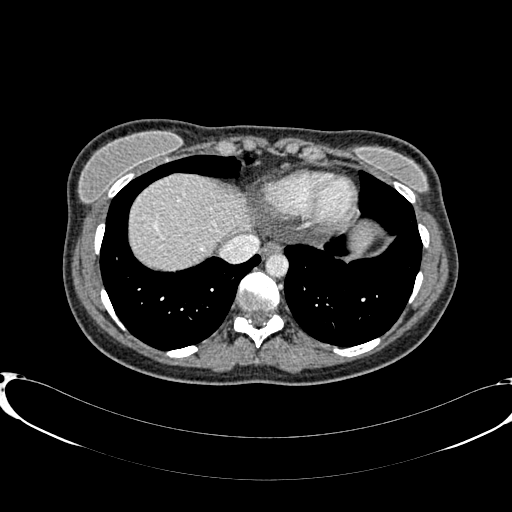 CT image. 2 liver regions are bounded by l=353, t=227, r=371, b=250; l=129, t=174, r=247, b=268.